Slice index 332 | 512x512 | CT slice
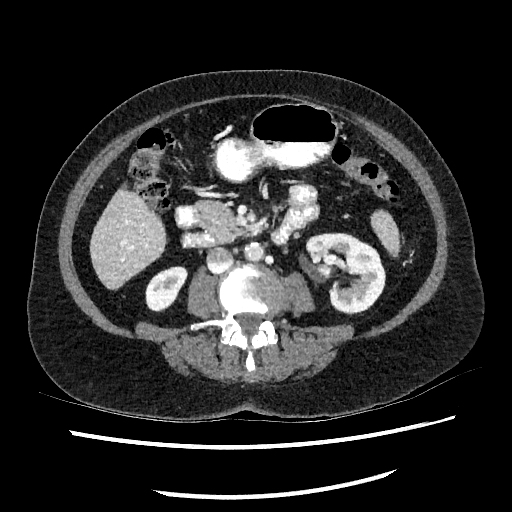

The liver is at <bbox>90, 187, 165, 288</bbox>. 2 kidney regions are located at <bbox>146, 267, 186, 310</bbox>, <bbox>307, 234, 384, 311</bbox>.